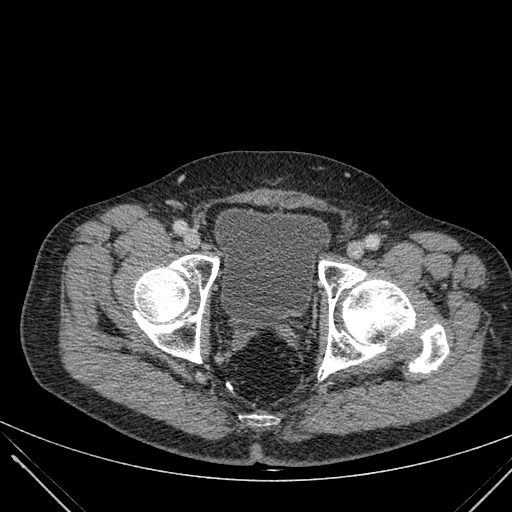

CT | Lower abdomen
The urinary bladder appears at {"x1": 215, "y1": 208, "x2": 329, "y2": 320}.